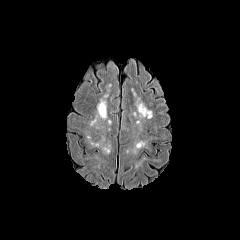
FLAIR MRI.
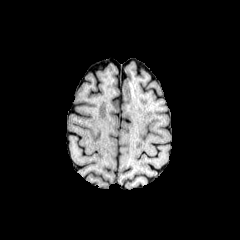
T1-weighted MR.
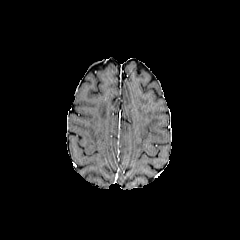
Post-contrast T1-weighted MR.
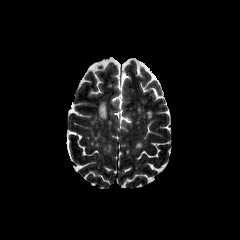
Same slice, T2-weighted magnetic resonance.
Brain
Edema: bounding box 98 101 105 118.